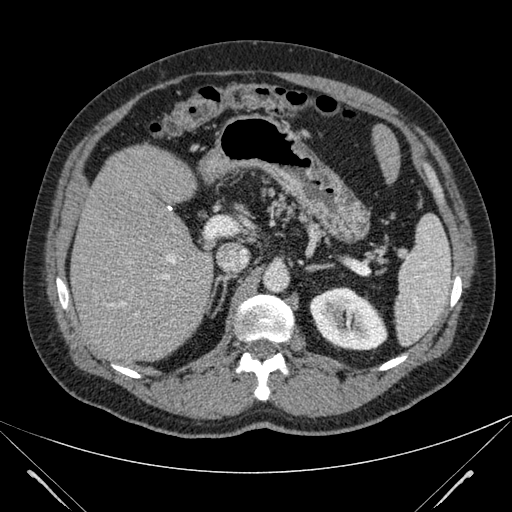 CT slice
Kidney — <box>311,289,386,349</box>.
Liver — <box>373,124,399,183</box>, <box>64,143,209,371</box>.